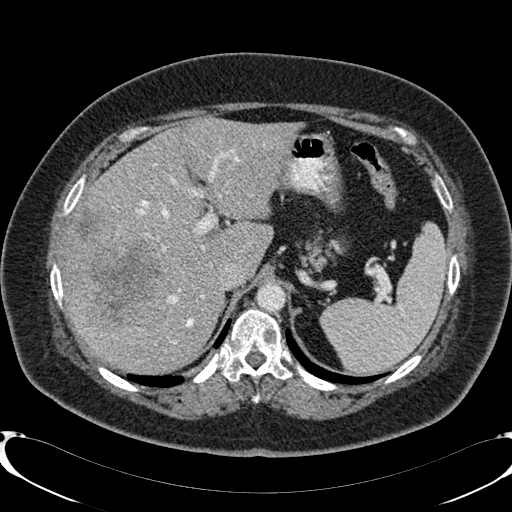
CT scan slice; Liver
Liver: bounding box region(64, 117, 302, 370).
Focal liver lesion: bounding box region(68, 206, 165, 329).